CT. Image size 512x512.
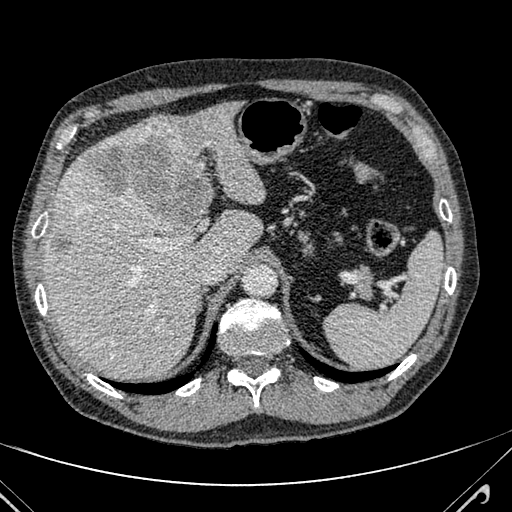

liver lesion: bbox=[90, 133, 212, 228]; bbox=[51, 237, 70, 250] | liver: bbox=[46, 103, 263, 377]